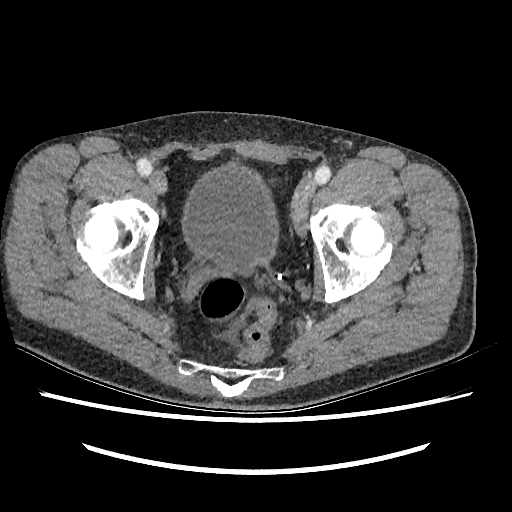

CT slice. Lower abdomen.
- urinary bladder: 184, 168, 274, 274